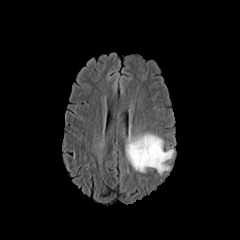
FLAIR MR image.
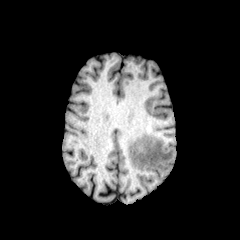
Same slice, T1-weighted MR image.
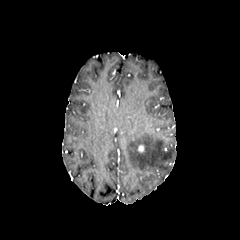
Same slice, post-contrast T1-weighted MR image.
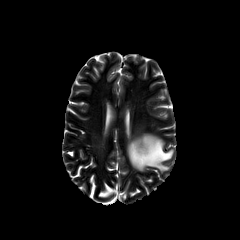
Same slice, T2-weighted MR.
edema:
  - x1=126 y1=133 x2=173 y2=172